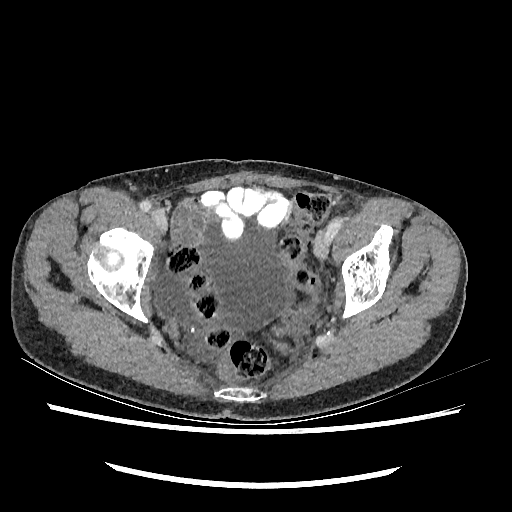

512x512 px. CT. * urinary bladder: 158,219,304,339